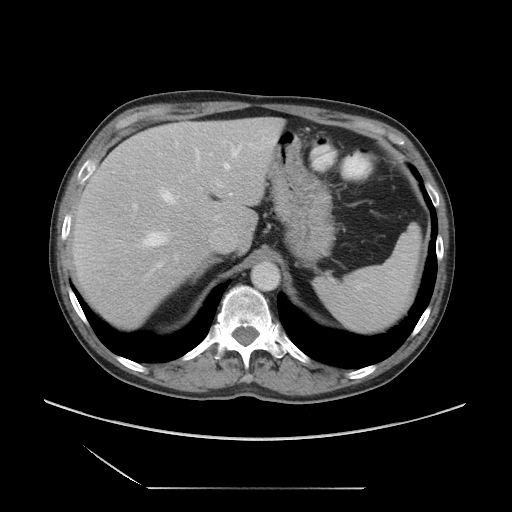 CT
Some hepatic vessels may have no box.
The liver tumor lies within [x1=103, y1=250, x2=132, y2=278]. The most prominent 15 hepatic vessel regions (of 18) appear at [x1=263, y1=137, x2=264, y2=139], [x1=260, y1=148, x2=262, y2=149], [x1=159, y1=263, x2=161, y2=266], [x1=209, y1=153, x2=212, y2=155], [x1=231, y1=145, x2=241, y2=156], [x1=217, y1=184, x2=222, y2=186], [x1=195, y1=148, x2=199, y2=163], [x1=160, y1=189, x2=177, y2=204], [x1=223, y1=140, x2=227, y2=142], [x1=249, y1=143, x2=251, y2=145], [x1=211, y1=226, x2=237, y2=240], [x1=143, y1=232, x2=166, y2=245], [x1=133, y1=205, x2=136, y2=208], [x1=192, y1=170, x2=199, y2=172], [x1=224, y1=163, x2=229, y2=168].